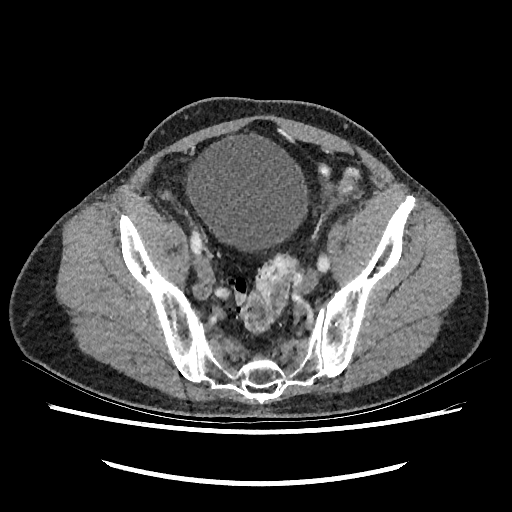
Lower abdomen; CT scan slice

Segmented structures:
- urinary bladder: bbox=[186, 131, 308, 252]